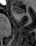

MR image
<segmentation>
  <anterior_hippocampus>(11,6,25,13)</anterior_hippocampus>
</segmentation>